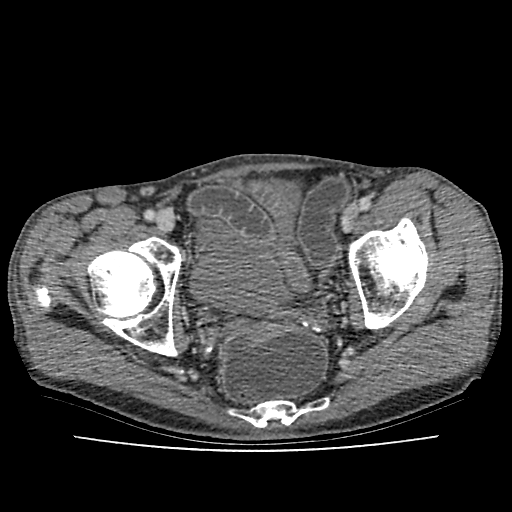

512x512 px; Lower abdomen; CT image
The urinary bladder is bounded by region(189, 178, 301, 308).